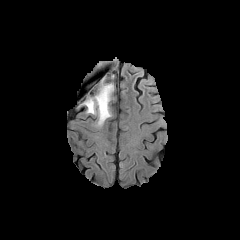
FLAIR magnetic resonance.
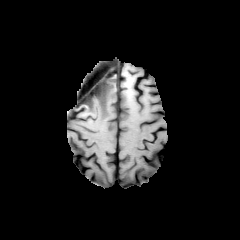
T1-weighted MR.
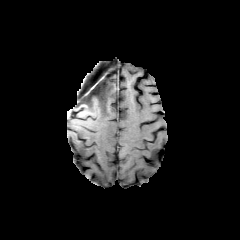
Post-contrast T1-weighted MR.
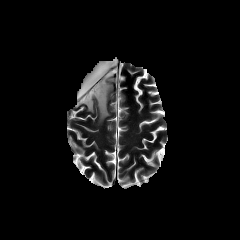
T2-weighted magnetic resonance.
non-enhancing_tumor_core:
  - 88:99:97:114
edema:
  - 82:76:113:126